Image width 240 mm
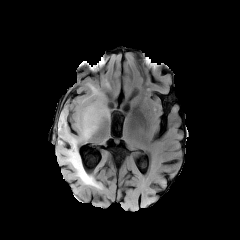
FLAIR MR image.
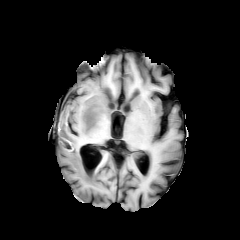
T1-weighted MRI of the same slice.
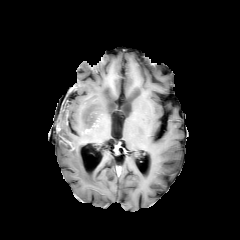
Post-contrast T1-weighted MRI.
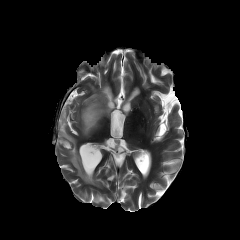
T2-weighted MR.
Edema = 80,104,106,139; 56,109,101,188.